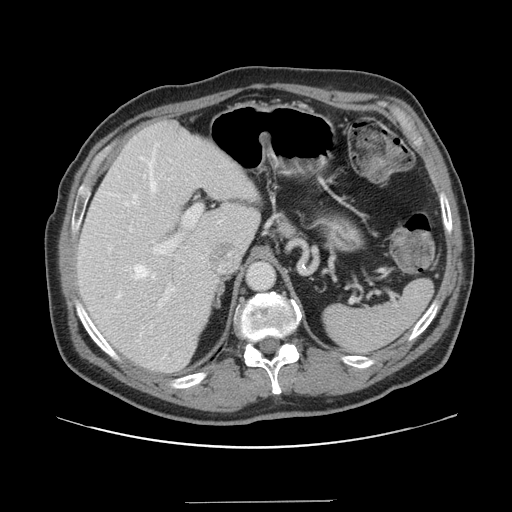 Liver, 512x512 px, CT slice
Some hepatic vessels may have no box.
11 hepatic vessel regions are bounded by x1=140, y1=151, x2=156, y2=192; x1=131, y1=194, x2=137, y2=203; x1=152, y1=275, x2=154, y2=277; x1=158, y1=284, x2=174, y2=307; x1=142, y1=326, x2=143, y2=328; x1=134, y1=265, x2=148, y2=278; x1=155, y1=144, x2=157, y2=146; x1=183, y1=205, x2=201, y2=225; x1=153, y1=236, x2=177, y2=254; x1=117, y1=295, x2=119, y2=297; x1=125, y1=202, x2=128, y2=205.